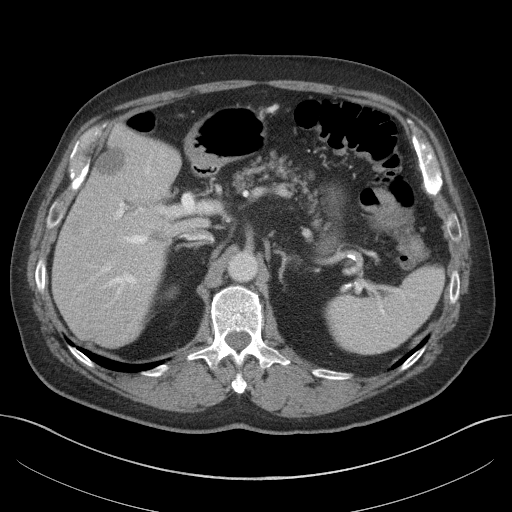 512x512; Abdomen; CT slice
Segmented structures:
* liver: <bbox>52, 127, 178, 346</bbox>
* focal liver lesion: <bbox>153, 231, 169, 243</bbox>, <bbox>96, 147, 126, 174</bbox>
* kidney: <bbox>161, 289, 171, 299</bbox>